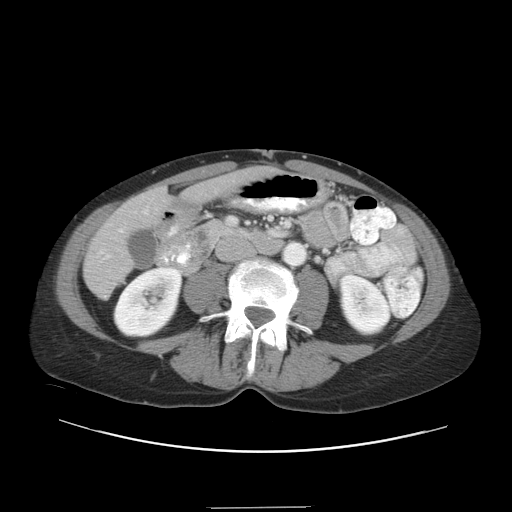 Liver | CT image

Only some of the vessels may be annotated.
4 hepatic vessel regions appear at {"x1": 119, "y1": 229, "x2": 122, "y2": 232}, {"x1": 143, "y1": 209, "x2": 148, "y2": 213}, {"x1": 105, "y1": 256, "x2": 109, "y2": 257}, {"x1": 100, "y1": 252, "x2": 103, "y2": 253}.